CT image

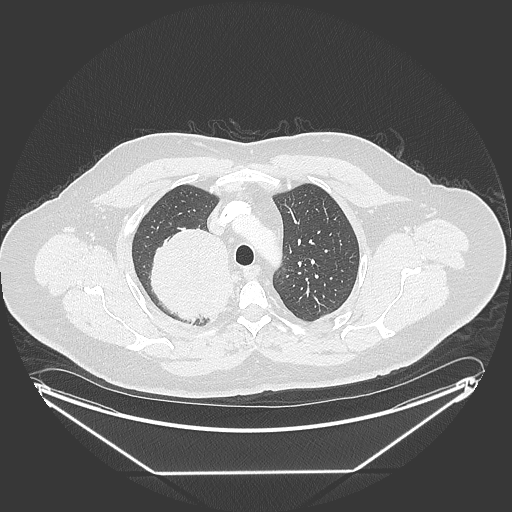 lung tumor: l=150, t=226, r=232, b=325